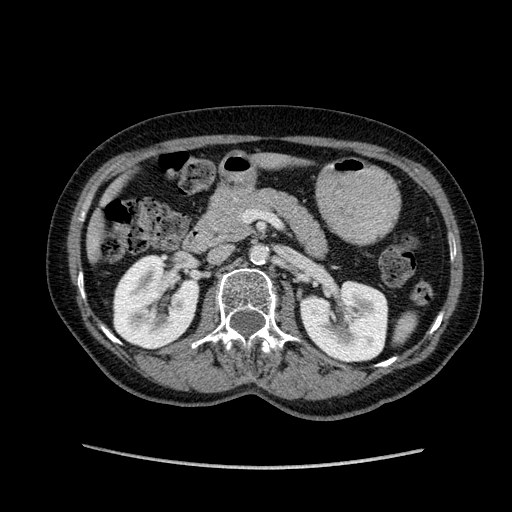
CT. 512x512. <segmentation>
  <kidney>301, 277, 386, 361; 114, 256, 197, 347</kidney>
  <liver>84, 199, 109, 256; 258, 154, 283, 167</liver>
</segmentation>